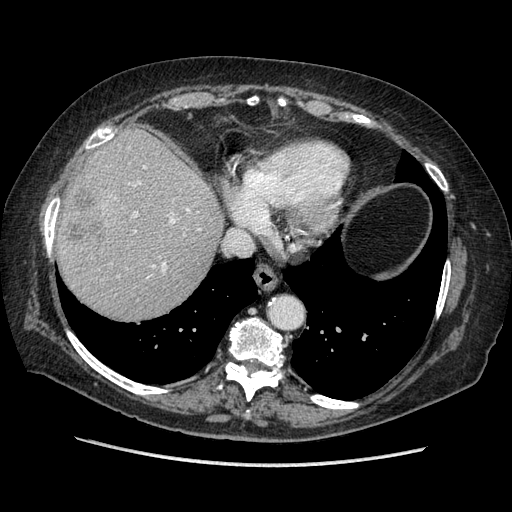
512x512 px, CT image

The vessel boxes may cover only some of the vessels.
Liver tumor: left=67, top=188, right=107, bottom=241.
Hepatic vessel: left=162, top=263, right=165, bottom=272; left=134, top=212, right=136, bottom=215; left=169, top=219, right=174, bottom=222; left=134, top=181, right=138, bottom=185.